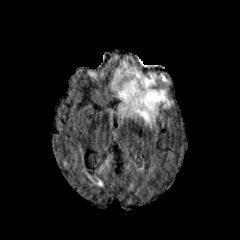
FLAIR MRI.
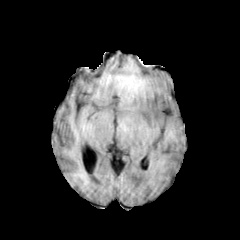
Same slice, T1-weighted magnetic resonance.
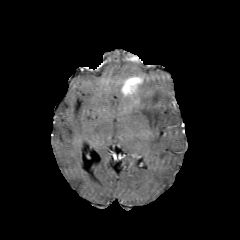
Post-contrast T1-weighted magnetic resonance of the same slice.
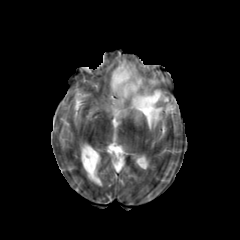
T2-weighted magnetic resonance.
{
  "enhancing_tumor": [
    "121,76,142,95"
  ],
  "edema": [
    "112,62,170,127"
  ]
}